CT image. 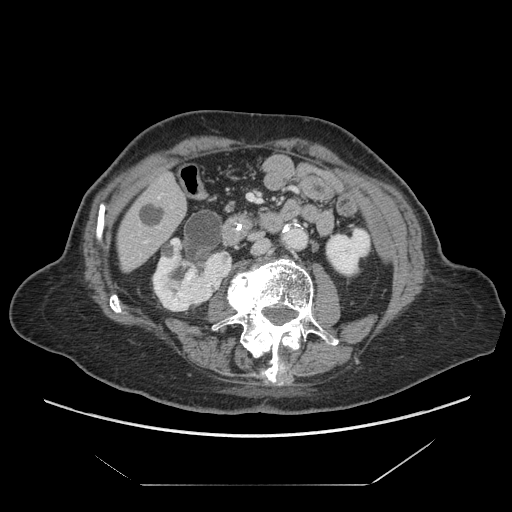

Segmented structures:
- pancreas: (x1=221, y1=198, x2=243, y2=214)